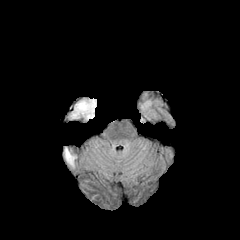
FLAIR MR image.
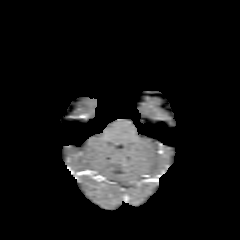
T1-weighted MRI.
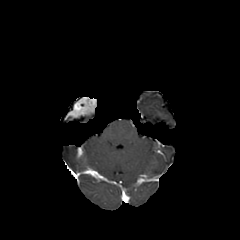
Post-contrast T1-weighted magnetic resonance.
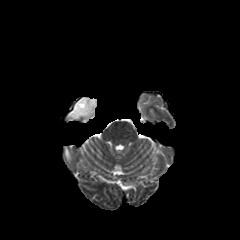
T2-weighted MR image.
240x240 px.
Annotated regions:
- edema: rect(65, 149, 73, 164)
- enhancing tumor: rect(68, 97, 96, 117)